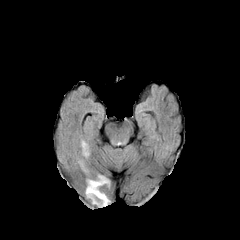
FLAIR MRI.
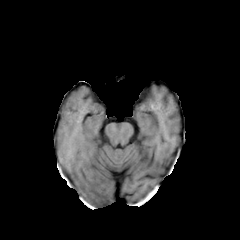
T1-weighted MR image.
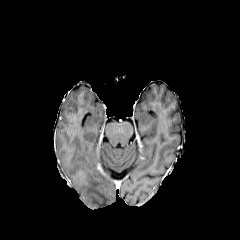
Same slice, post-contrast T1-weighted MR.
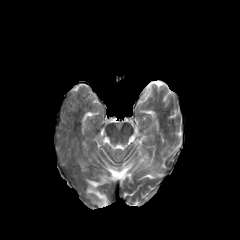
T2-weighted MR.
Head
Edema: bounding box left=86, top=174, right=109, bottom=206.